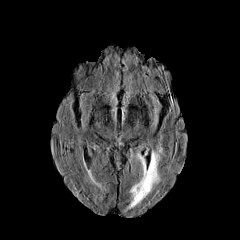
FLAIR magnetic resonance.
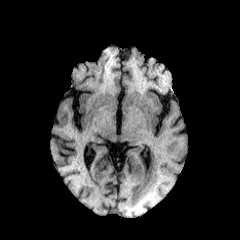
Same slice, T1-weighted magnetic resonance.
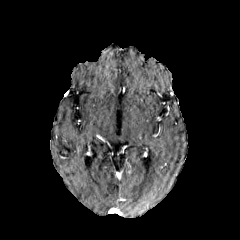
Post-contrast T1-weighted MR.
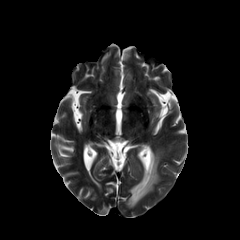
T2-weighted magnetic resonance of the same slice.
Brain
{"edema": ["[127,151,161,211]"]}